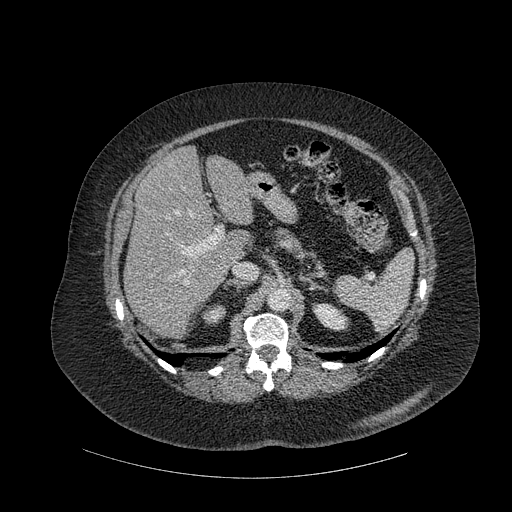
Liver. CT. Segmented structures:
- liver: [207,156,253,224], [124,145,248,338]
- kidney: [314,304,345,329], [206,307,223,321]
- bone: [208,366,222,375], [115,299,123,319], [322,362,342,369], [158,359,175,373], [368,347,384,361], [419,279,426,298], [244,313,291,390]
- lung: [152,348,187,366], [319,352,343,359], [344,333,392,362]